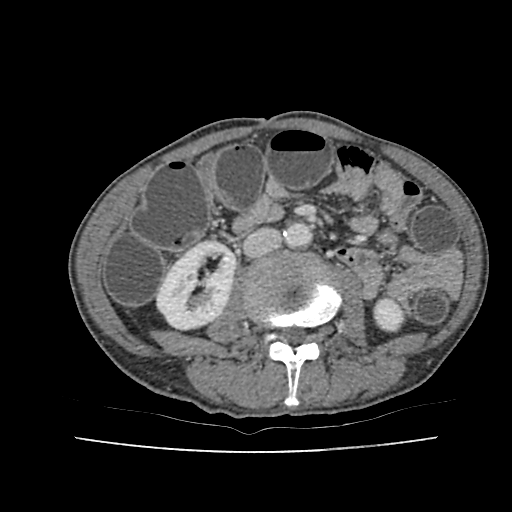 CT slice; Image size 512x512

{"kidney": ["[157,242,235,328]", "[376,300,401,329]"]}